CT image. Slice index 109.
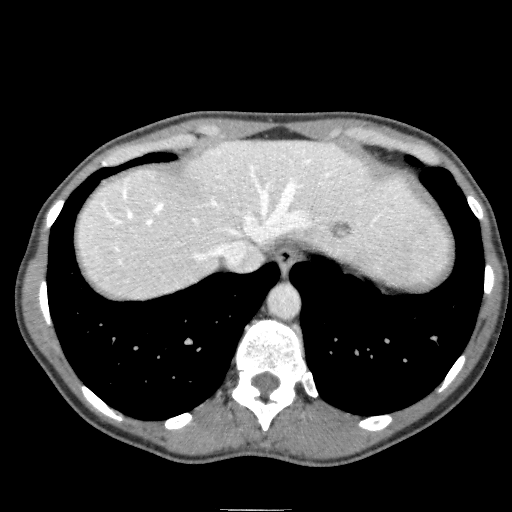
Hepatic lesion: x1=330, y1=220, x2=352, y2=239.
Liver: x1=77, y1=139, x2=450, y2=300.